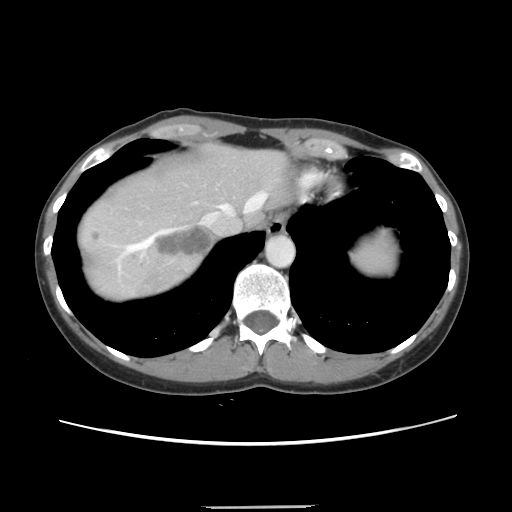
512x512 px; CT scan slice; Liver
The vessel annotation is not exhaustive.
hepatic vessel: box(192, 201, 199, 204); box(120, 254, 123, 258); box(116, 259, 119, 264); box(244, 195, 259, 211); box(124, 233, 157, 256) | liver tumor: box(156, 228, 212, 254)